FLAIR MR.
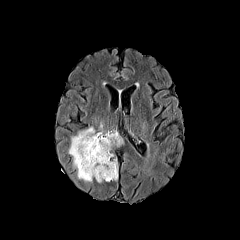
T1-weighted MR image.
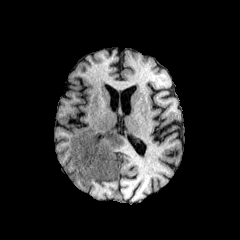
Post-contrast T1-weighted magnetic resonance.
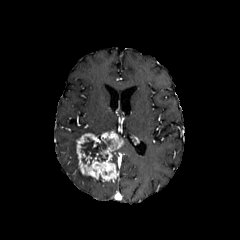
T2-weighted MR.
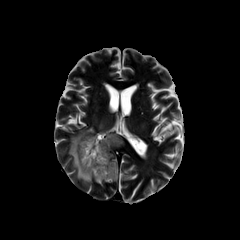
enhancing tumor: (76,130,123,182) | non-enhancing tumor core: (81,138,111,166) | edema: (77,168,92,182), (69,127,103,168)